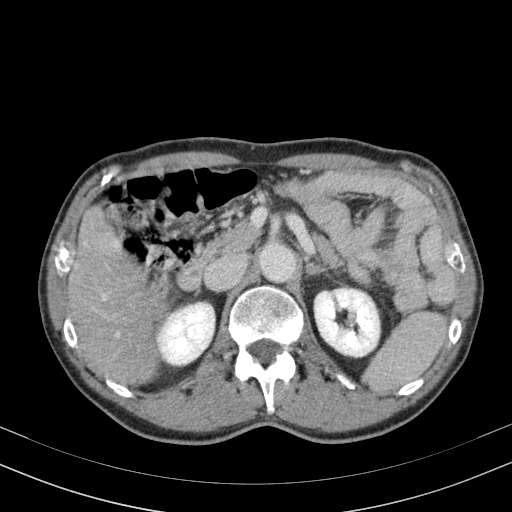
512x512 px. CT. Abdomen.

2 kidney regions appear at x1=315 y1=289 x2=379 y2=356, x1=158 y1=303 x2=214 y2=364. The liver appears at x1=67 y1=205 x2=168 y2=386.